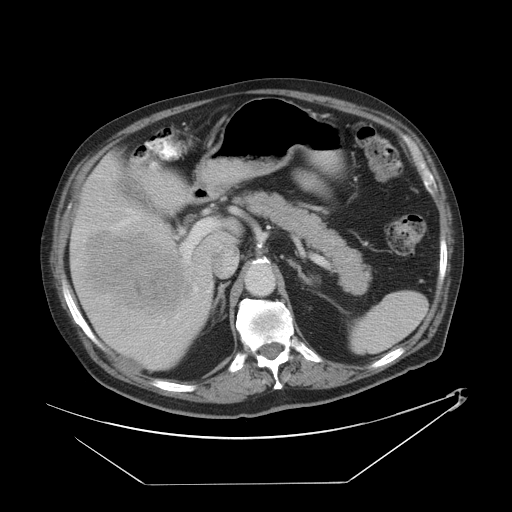
CT image; Abdomen
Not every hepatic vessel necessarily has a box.
hepatic_vessel:
  - bbox(193, 286, 198, 291)
  - bbox(183, 220, 214, 262)
  - bbox(161, 342, 162, 344)
  - bbox(106, 213, 107, 215)
  - bbox(125, 208, 139, 219)
  - bbox(73, 229, 76, 231)
liver_tumor:
  - bbox(83, 230, 192, 319)